Abdomen, CT scan slice
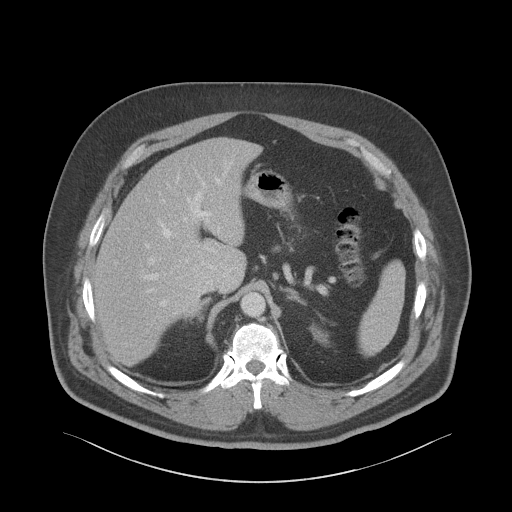 liver:
  - x1=94, y1=139, x2=255, y2=362